CT slice | Abdomen | Slice 41 of 93

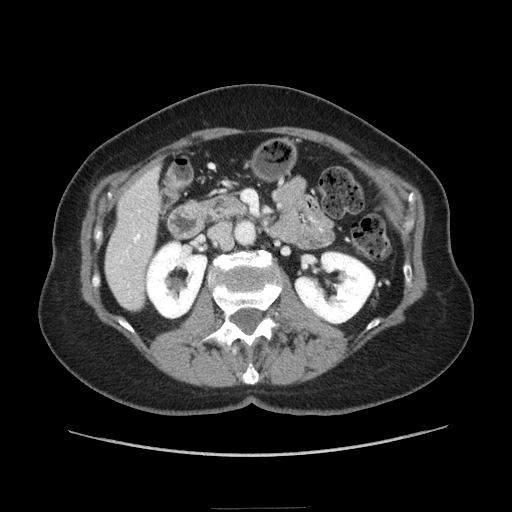
- pancreas: (200,195,248,221)